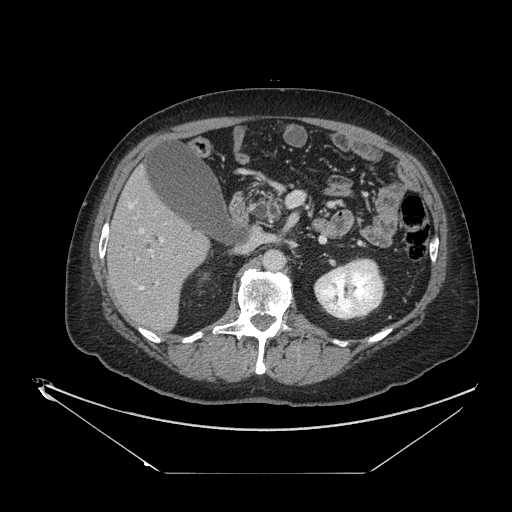

CT image
Pancreas: bounding box [267,195,281,219].